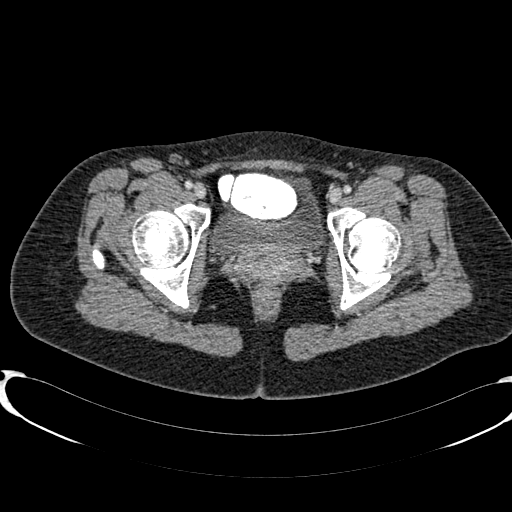
CT image.
The urinary bladder appears at l=218, t=191, r=322, b=255.